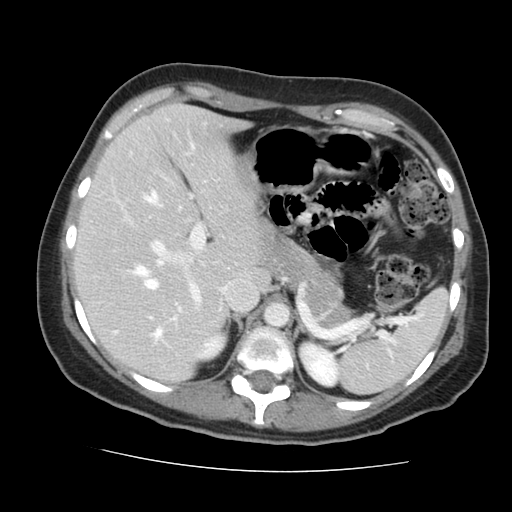
Computed tomography, Abdomen
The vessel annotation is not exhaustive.
Segmented structures:
* hepatic vessel: (x1=172, y1=317, x2=175, y2=319), (x1=190, y1=284, x2=199, y2=301), (x1=178, y1=308, x2=180, y2=311), (x1=152, y1=243, x2=165, y2=265), (x1=133, y1=267, x2=146, y2=275), (x1=191, y1=145, x2=192, y2=148), (x1=152, y1=330, x2=161, y2=340), (x1=145, y1=279, x2=157, y2=288), (x1=191, y1=227, x2=203, y2=248)